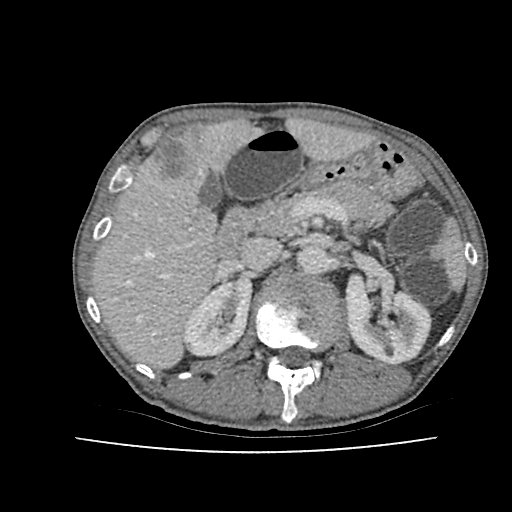 Liver. CT. Findings:
* liver: (95,122,257,365), (289,120,369,157)
* kidney: (347,276,429,363), (184,279,250,354)
* hepatic lesion: (155,127,202,181)